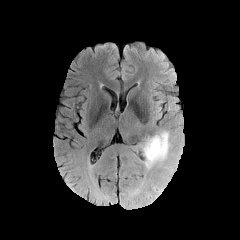
FLAIR MRI.
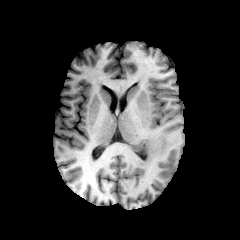
T1-weighted MR of the same slice.
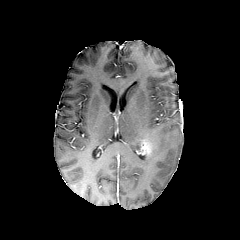
Post-contrast T1-weighted MRI of the same slice.
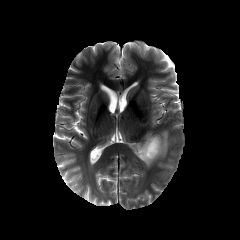
Same slice, T2-weighted MR.
Image size 240x240. Head.
- edema: bbox(143, 131, 171, 169)
- enhancing tumor: bbox(141, 142, 151, 155)